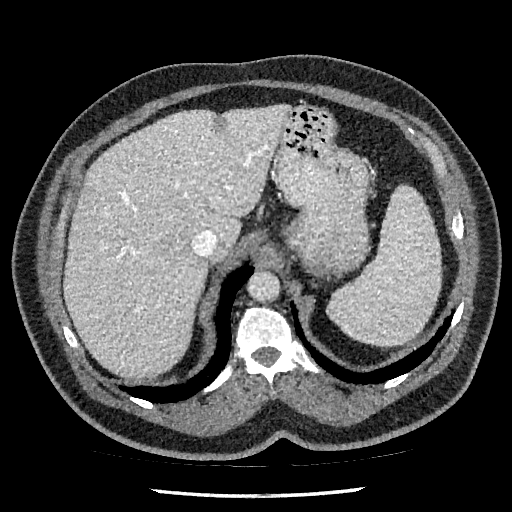

CT scan slice; Abdomen; 512x512
The liver appears at region(63, 105, 289, 377). The focal liver lesion is located at region(215, 116, 228, 131).